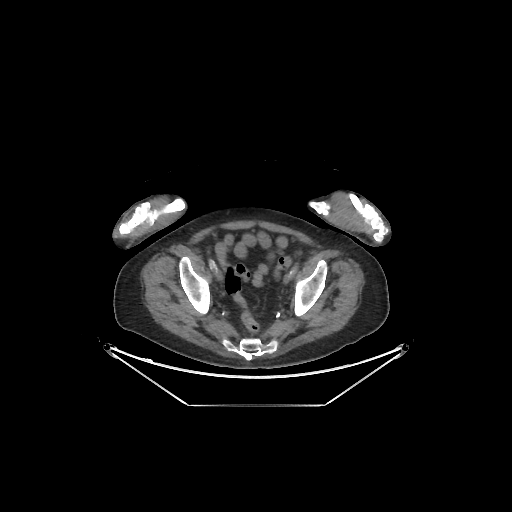
CT slice
6 bone regions appear at <box>309,202,330,214</box>, <box>294,260,326,316</box>, <box>119,199,184,235</box>, <box>179,257,209,314</box>, <box>223,339,277,359</box>, <box>349,194,387,240</box>.